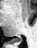

Image size 37x48, MR

The posterior hippocampus is located at box=[11, 38, 22, 42].